FLAIR MR image.
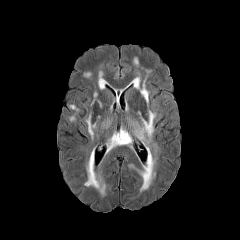
T1-weighted MR image.
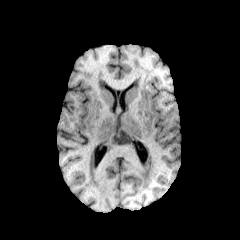
Post-contrast T1-weighted MR.
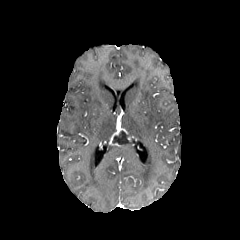
T2-weighted MR image.
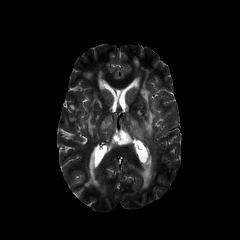
Brain
Enhancing tumor — 108, 128, 128, 146.
Non-enhancing tumor core — 112, 130, 132, 144.
Edema — 84, 148, 105, 197; 129, 77, 148, 105; 134, 111, 155, 144; 129, 145, 157, 192; 85, 114, 95, 140; 98, 71, 106, 89.